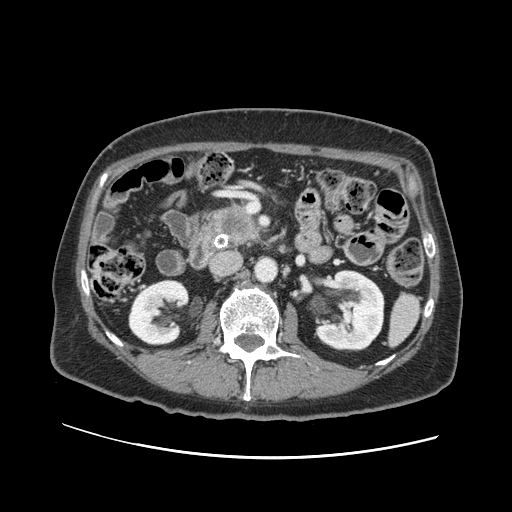
CT slice
• pancreatic tumor: 211 208 256 242
• pancreas: 199 202 266 253